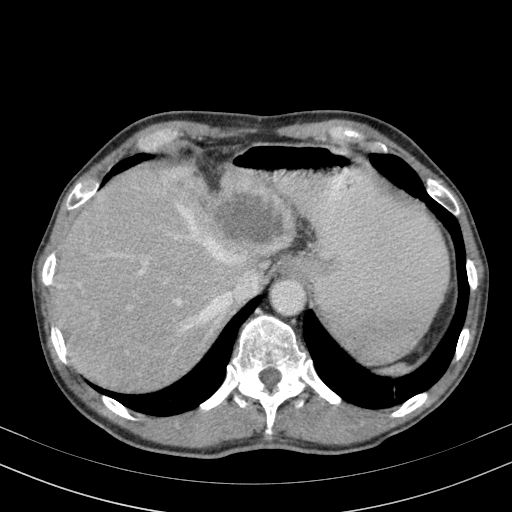
Liver; CT

Liver: (55,162,295,393).
Liver lesion: (217,193,282,243).